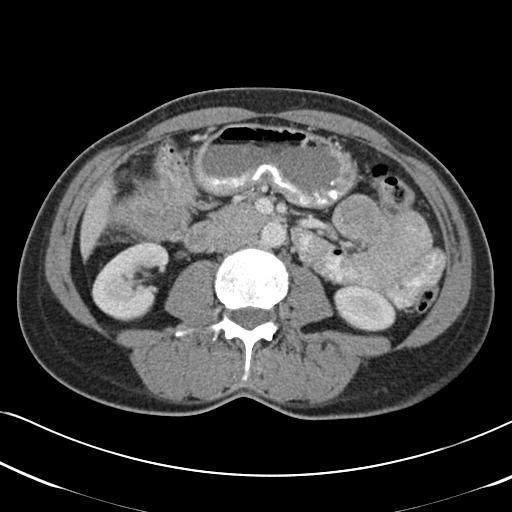
Image size 512x512, CT scan slice
The colon tumor is bounded by bbox(111, 176, 195, 240).